Liver; CT slice; Image width 360 mm
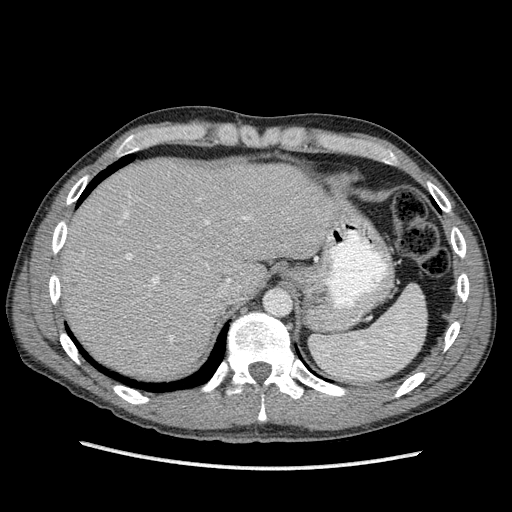

The liver is located at [56, 157, 340, 381].